Slice 75/144, CT scan slice, Abdomen 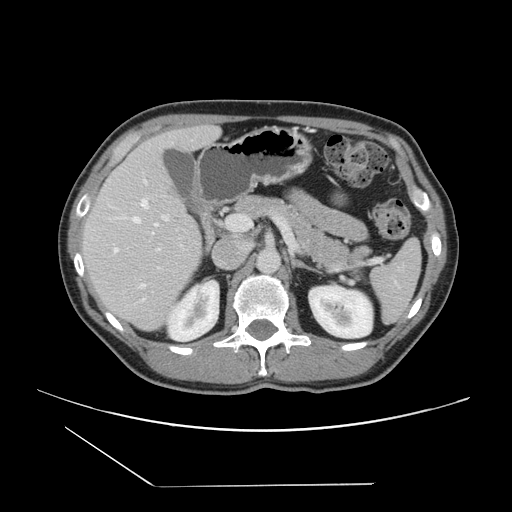
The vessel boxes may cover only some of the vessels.
9 hepatic vessel regions appear at [108, 180, 110, 182], [179, 237, 180, 238], [131, 220, 133, 221], [111, 219, 118, 221], [137, 299, 144, 302], [148, 203, 148, 206], [129, 217, 132, 219], [108, 204, 111, 207], [182, 246, 184, 249].